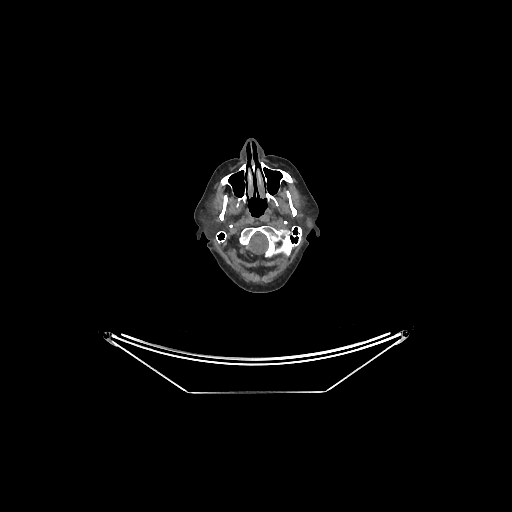
Head | 512x512 px | CT

Brain: [x1=247, y1=231, x2=268, y2=254].